Computed tomography
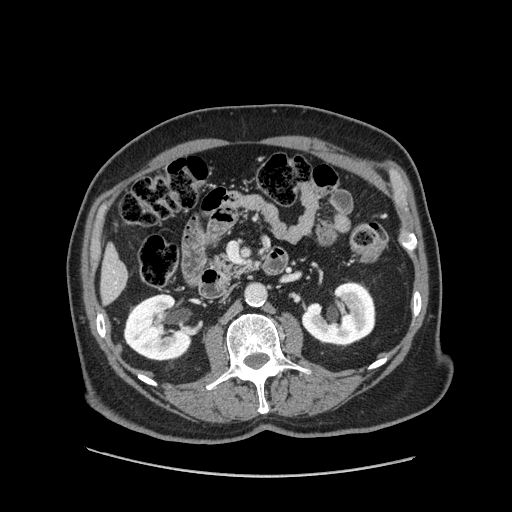
The pancreas is located at 212,255,243,274.